Head
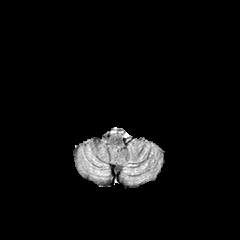
FLAIR MR image.
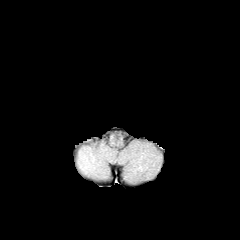
Same slice, T1-weighted MR.
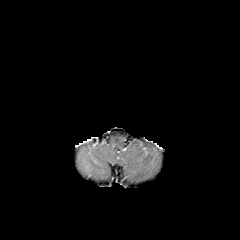
Post-contrast T1-weighted MR image.
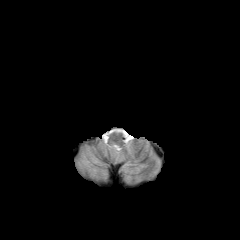
T2-weighted MR image.
Findings:
• edema: [125, 164, 138, 172], [102, 144, 134, 157], [82, 147, 107, 175]